CT, Field of view 378 mm wide, 0.80 mm slice spacing, 512x512, Slice index 505

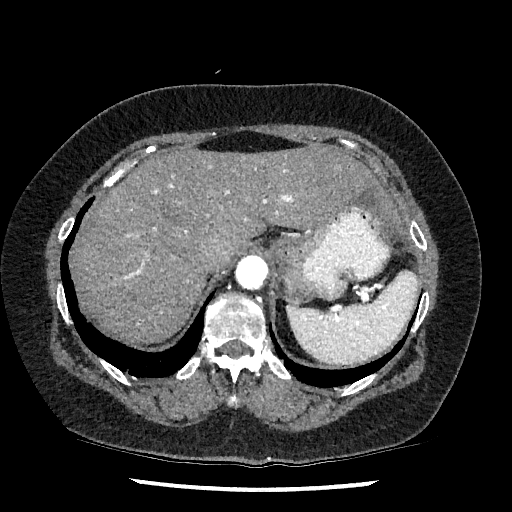 The liver lies within x1=73 y1=146 x2=397 y2=342. The focal liver lesion appears at x1=352 y1=189 x2=377 y2=211.